Slice 114 of 155; 240x240 px; Field of view 240x240 mm; Head
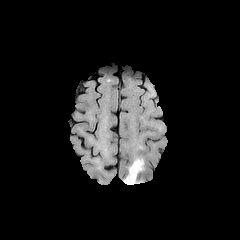
FLAIR magnetic resonance.
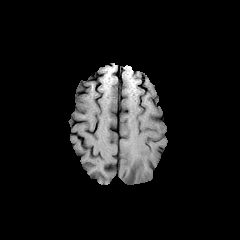
Same slice, T1-weighted magnetic resonance.
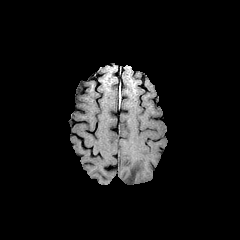
Same slice, post-contrast T1-weighted MR image.
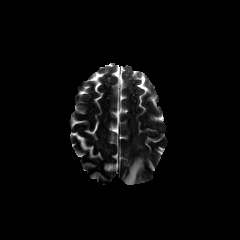
T2-weighted MRI.
<segmentation>
  <edema>box=[124, 159, 142, 184]</edema>
</segmentation>